Field of view 470x470 mm. CT. Abdomen.

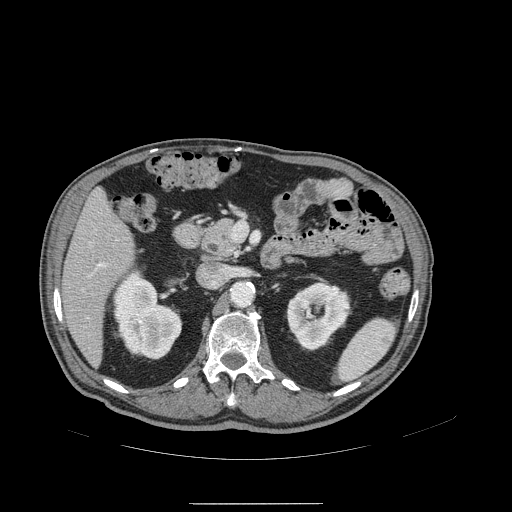
Pancreas: (200, 215, 237, 259).